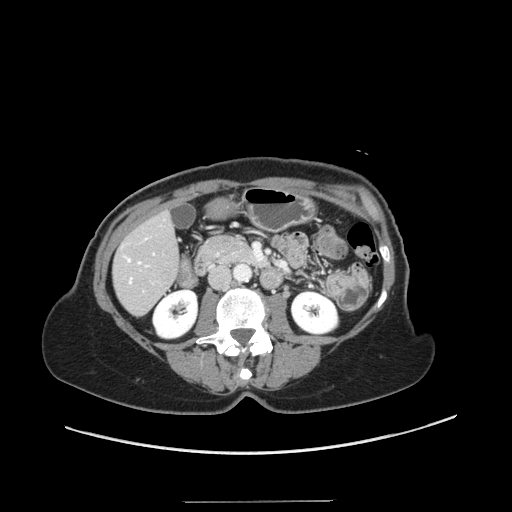 CT image
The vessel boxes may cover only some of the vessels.
<segmentation>
  <hepatic_vessel>(130, 278, 132, 282), (125, 256, 130, 260)</hepatic_vessel>
</segmentation>